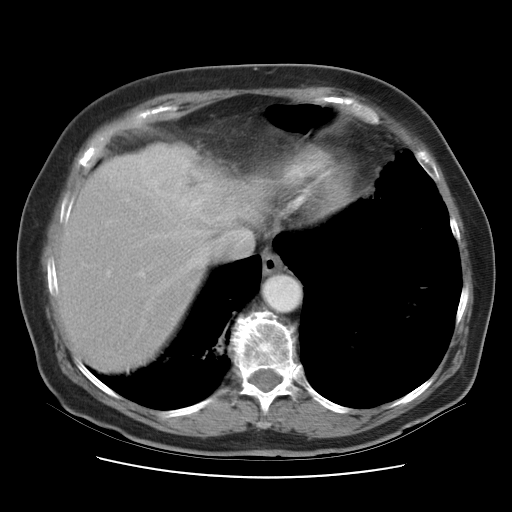

Computed tomography
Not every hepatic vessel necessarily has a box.
<segmentation>
  <liver_tumor>(x1=144, y1=147, x2=241, y2=220)</liver_tumor>
  <hepatic_vessel>(x1=155, y1=248, x2=207, y2=290), (x1=214, y1=231, x2=251, y2=254), (x1=149, y1=224, x2=210, y2=240)</hepatic_vessel>
</segmentation>